Image size 320x320. Cardiac. MRI.
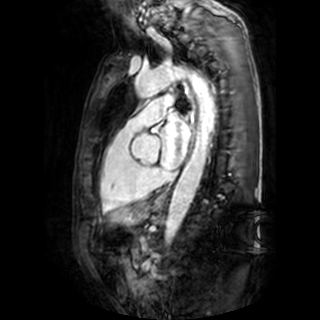 The left atrium is bounded by [x1=160, y1=113, x2=189, y2=169].